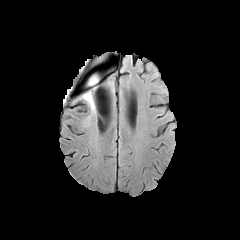
FLAIR magnetic resonance.
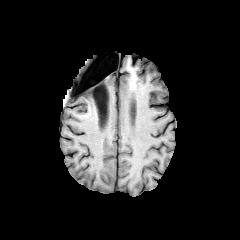
Same slice, T1-weighted MR.
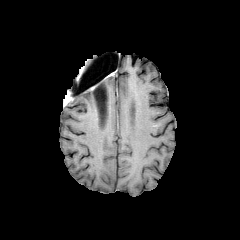
Post-contrast T1-weighted MR of the same slice.
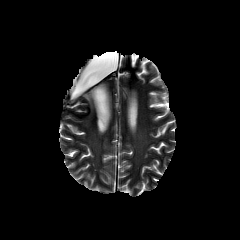
T2-weighted MR image.
* edema: [x1=85, y1=75, x2=98, y2=89], [x1=80, y1=81, x2=99, y2=113]